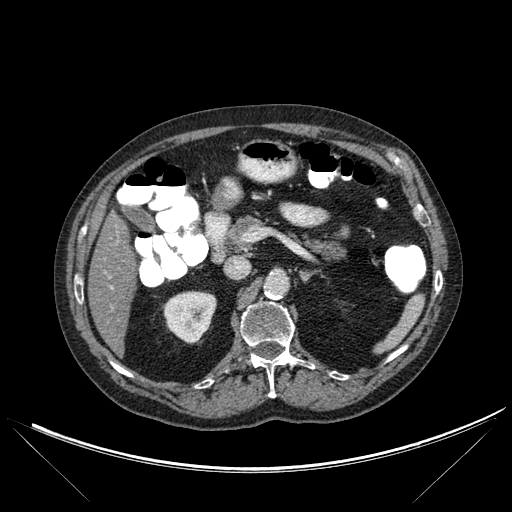
512x512 px, Computed tomography
bone: (x1=196, y1=379, x2=211, y2=388), (x1=387, y1=346, x2=406, y2=360), (x1=330, y1=371, x2=347, y2=379), (x1=75, y1=286, x2=83, y2=302), (x1=240, y1=302, x2=300, y2=397), (x1=111, y1=362, x2=132, y2=376), (x1=435, y1=271, x2=442, y2=292) | kidney: (x1=164, y1=292, x2=215, y2=342) | liver: (x1=89, y1=209, x2=139, y2=357)